FLAIR MRI.
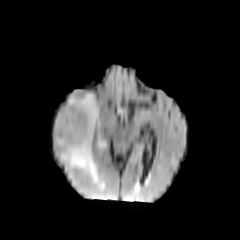
T1-weighted MR.
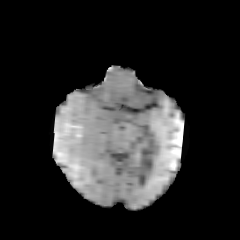
Post-contrast T1-weighted MR.
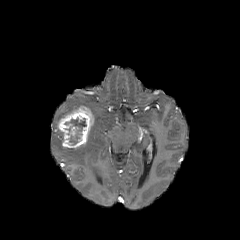
T2-weighted MR.
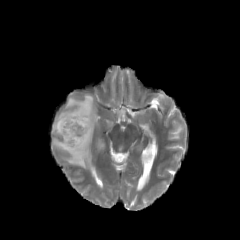
Head
Non-enhancing tumor core = box=[64, 117, 86, 143].
Enhancing tumor = box=[57, 105, 93, 148].
Edema = box=[53, 93, 99, 181].